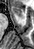
34x49 | Magnetic resonance

<segmentation>
  <anterior_hippocampus>13, 7, 21, 16</anterior_hippocampus>
</segmentation>